Field of view 240x240 mm
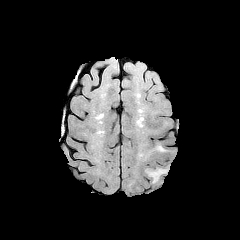
FLAIR magnetic resonance.
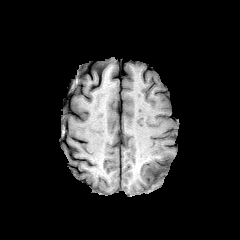
T1-weighted magnetic resonance.
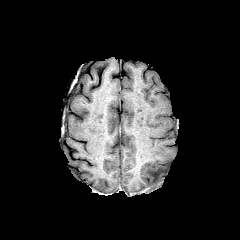
Post-contrast T1-weighted MRI.
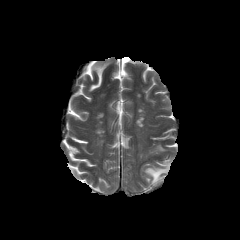
Same slice, T2-weighted MR image.
Findings:
- edema: region(146, 168, 167, 182)